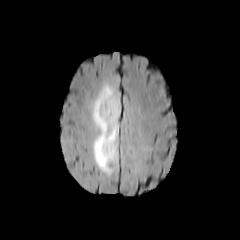
FLAIR MRI.
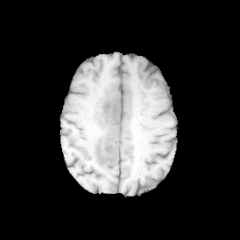
T1-weighted MR image of the same slice.
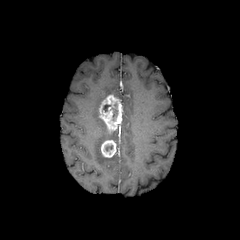
Post-contrast T1-weighted magnetic resonance of the same slice.
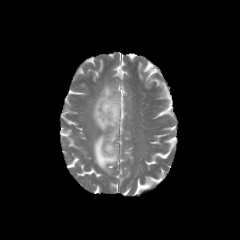
T2-weighted magnetic resonance.
Head.
2 enhancing tumor regions are located at x1=99, y1=95, x2=122, y2=134; x1=101, y1=140, x2=116, y2=158. The edema lies within x1=92, y1=84, x2=119, y2=175. 2 non-enhancing tumor core regions are located at x1=110, y1=108, x2=117, y2=120; x1=102, y1=103, x2=111, y2=112.